512x512 px; CT scan slice 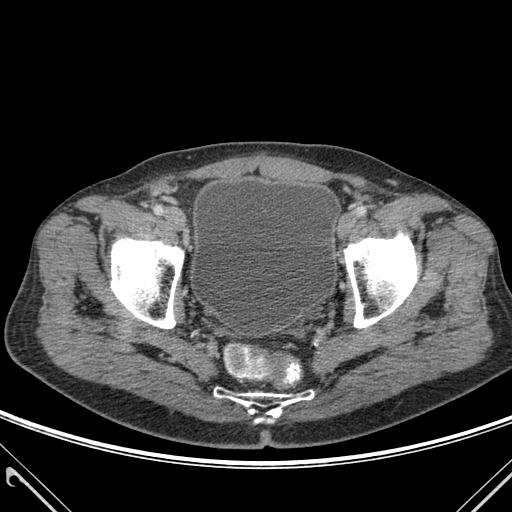

Annotated regions:
- urinary bladder: [x1=193, y1=180, x2=338, y2=321]
- bone: [x1=214, y1=389, x2=313, y2=406], [x1=344, y1=233, x2=416, y2=327], [x1=111, y1=238, x2=183, y2=328], [x1=266, y1=407, x2=281, y2=417]